Computed tomography | Slice 71 of 519

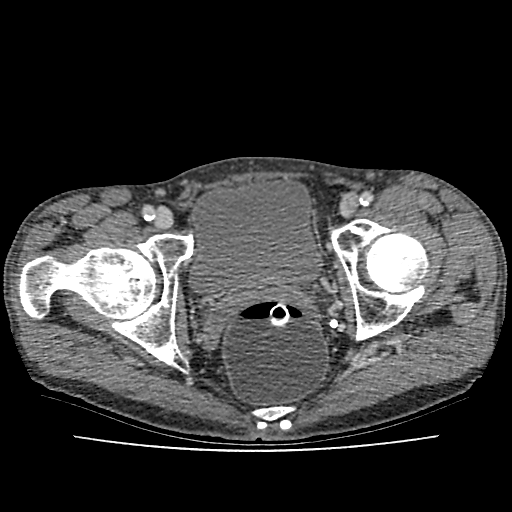
Annotated regions:
- urinary bladder: 188 179 322 298